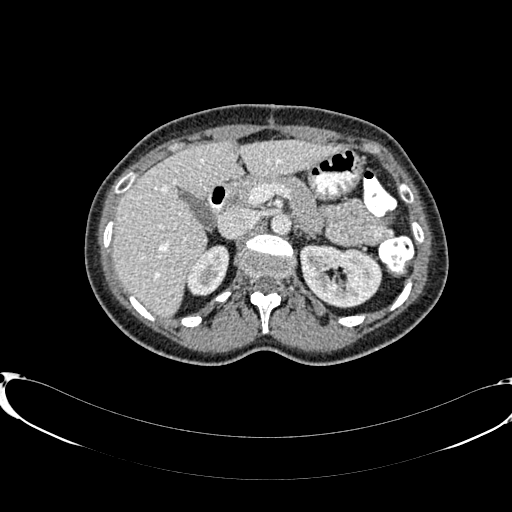
CT scan slice, 512x512
Kidney — 301,247,380,305; 188,247,227,293.
Liver — 111,141,341,316.